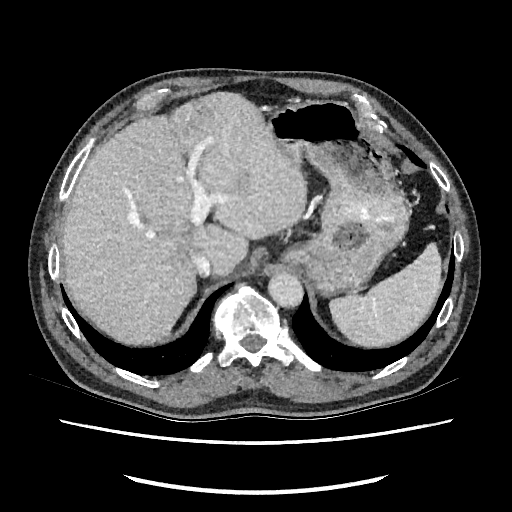

CT image. liver_lesion:
  - (181,241,195,261)
liver:
  - (62,93,304,341)